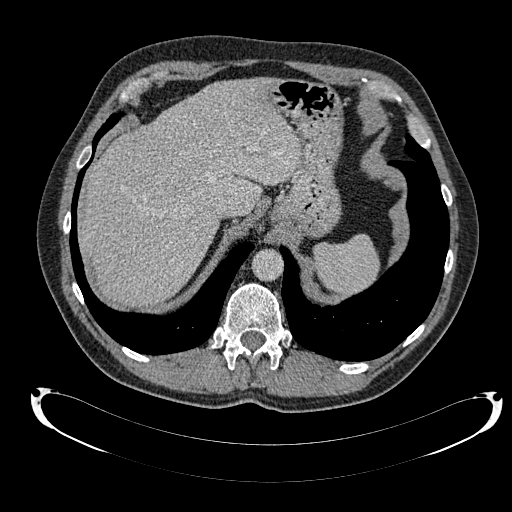 Image size 512x512, CT
liver: (83,78,300,306)